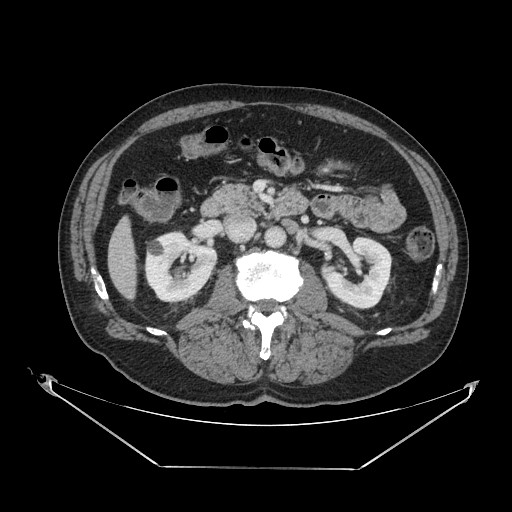
CT
Segmented structures:
• pancreas: 213, 182, 265, 217